FLAIR MRI.
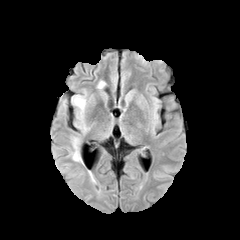
T1-weighted MR.
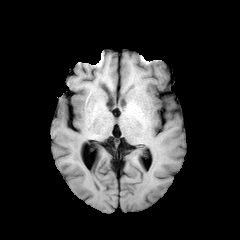
Post-contrast T1-weighted MRI.
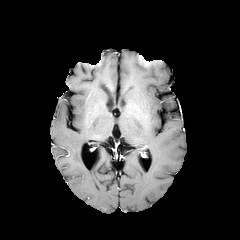
T2-weighted MR image.
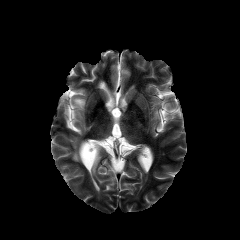
240x240
2 edema regions are bounded by {"x1": 70, "y1": 92, "x2": 89, "y2": 133}, {"x1": 70, "y1": 136, "x2": 81, "y2": 162}.